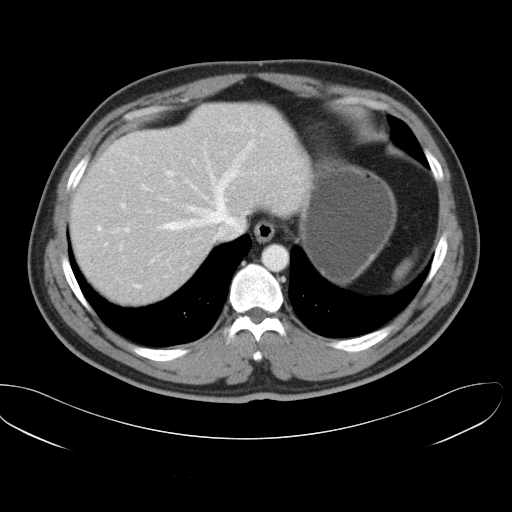
CT slice, Abdomen
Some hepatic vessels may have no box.
The largest 15 hepatic vessel regions (of 25) appear at 159, 140, 254, 240; 97, 226, 101, 230; 200, 193, 207, 199; 231, 127, 243, 131; 150, 259, 154, 262; 191, 185, 196, 189; 122, 141, 125, 145; 125, 226, 129, 231; 141, 185, 147, 189; 192, 159, 195, 163; 121, 204, 124, 207; 119, 242, 122, 249; 159, 196, 163, 199; 134, 284, 140, 288; 166, 171, 173, 175.